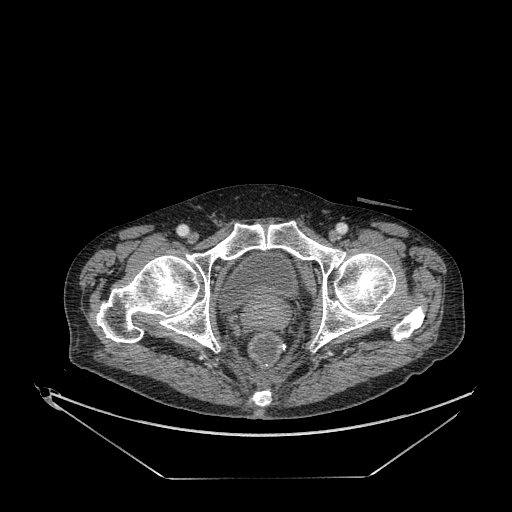

Image size 512x512; CT scan slice
<segmentation>
  <urinary_bladder>219, 250, 297, 312</urinary_bladder>
</segmentation>